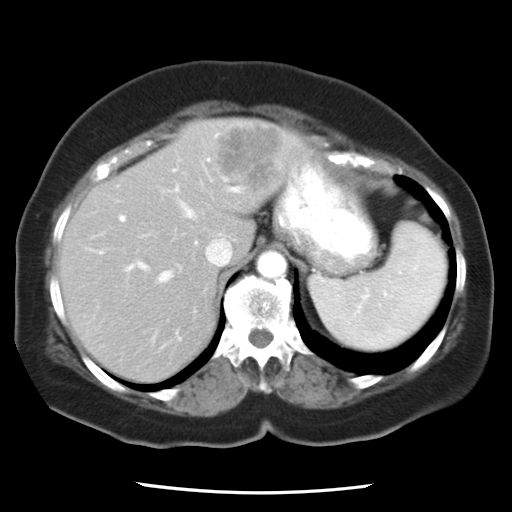 512x512. CT scan slice. Liver.

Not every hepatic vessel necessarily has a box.
Hepatic vessel = rect(205, 233, 232, 266); rect(128, 266, 132, 269); rect(120, 216, 123, 220); rect(186, 210, 191, 217); rect(232, 188, 237, 191); rect(160, 272, 168, 281); rect(138, 263, 145, 268).
Liver tumor = rect(208, 122, 288, 193).